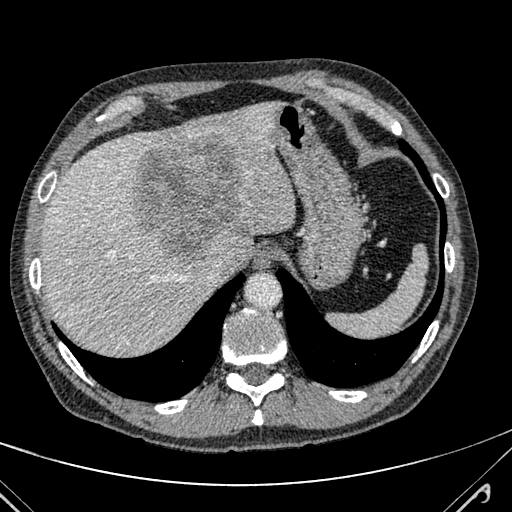 CT image
Segmented structures:
- hepatic lesion: (131, 135, 250, 263)
- liver: (43, 102, 295, 353)